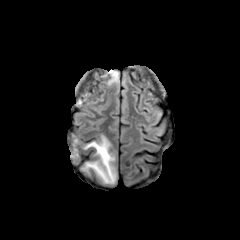
FLAIR magnetic resonance.
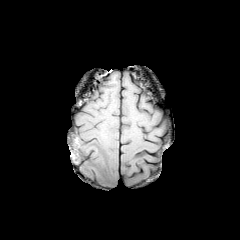
T1-weighted MR.
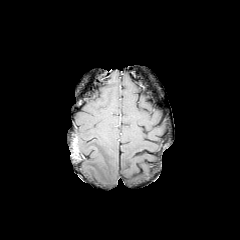
Same slice, post-contrast T1-weighted MR image.
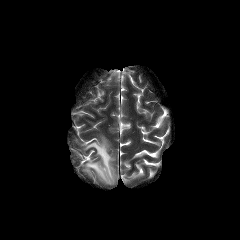
T2-weighted MR of the same slice.
The edema appears at l=82, t=135, r=116, b=184.